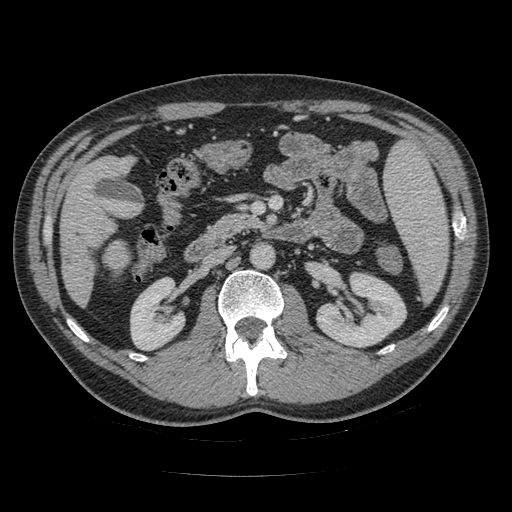

CT scan slice

The pancreas appears at (207, 214, 259, 241).